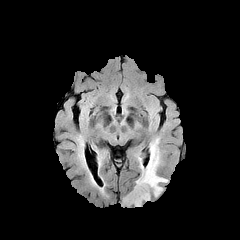
FLAIR magnetic resonance.
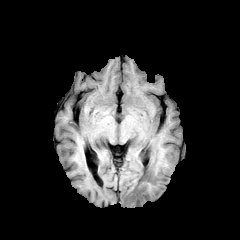
T1-weighted MR image.
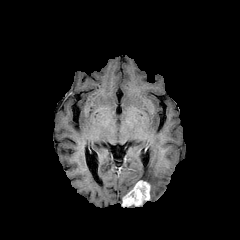
Post-contrast T1-weighted MR image.
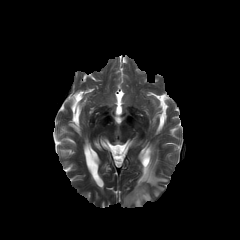
T2-weighted MR image of the same slice.
240x240 px. Head.
edema:
  - rect(138, 137, 168, 196)
enhancing_tumor:
  - rect(122, 180, 150, 206)